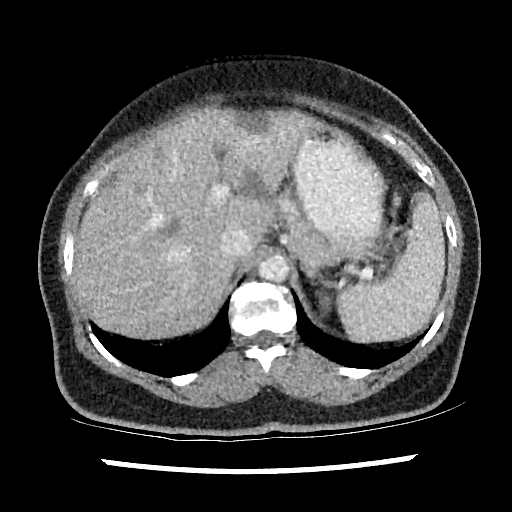 512x512. Liver. CT scan slice. liver_lesion:
  - <box>236,112,268,131</box>
  - <box>160,218,177,235</box>
  - <box>240,169,268,198</box>
liver:
  - <box>72,111,319,338</box>